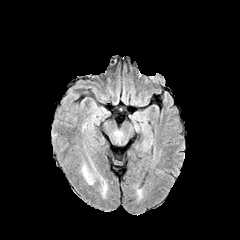
FLAIR magnetic resonance.
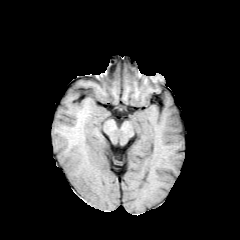
T1-weighted magnetic resonance.
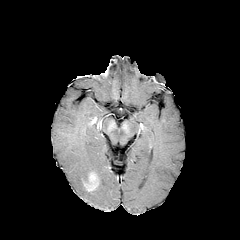
Same slice, post-contrast T1-weighted MR image.
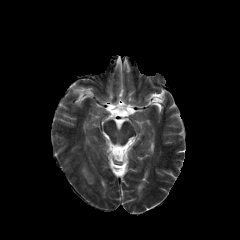
T2-weighted magnetic resonance.
Brain
<segmentation>
  <edema>left=82, top=165, right=93, bottom=184</edema>
</segmentation>